Slice 202 of 244, CT image, Image size 512x512 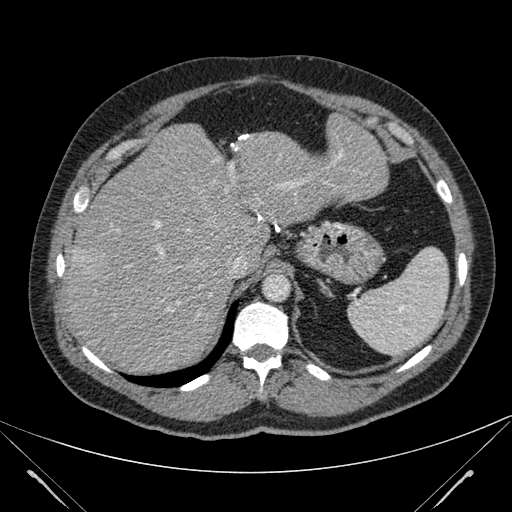 liver: [62, 113, 388, 374] | focal liver lesion: [91, 261, 100, 270]